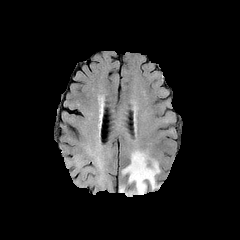
FLAIR MR image.
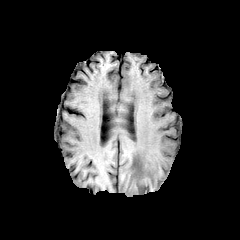
Same slice, T1-weighted magnetic resonance.
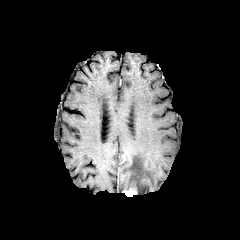
Post-contrast T1-weighted MR image of the same slice.
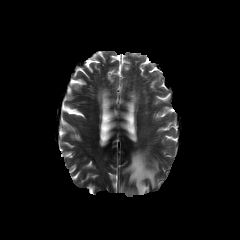
T2-weighted MR image.
Head
The enhancing tumor is located at rect(122, 190, 136, 196). The edema appears at rect(122, 151, 159, 194).